Abdomen. Image size 512x512. Computed tomography.
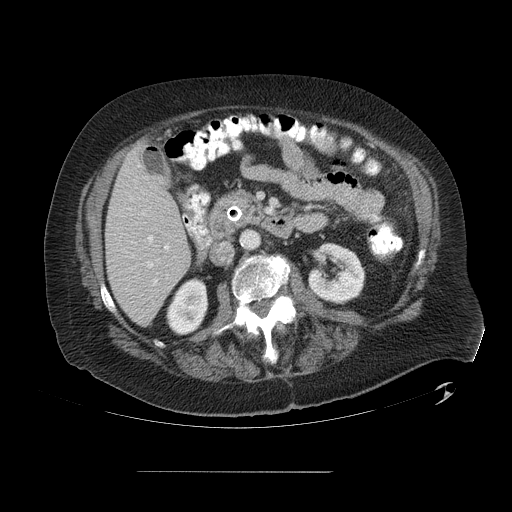
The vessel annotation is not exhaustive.
Hepatic vessel = bbox=[157, 259, 158, 260]; bbox=[165, 245, 168, 249]; bbox=[131, 198, 133, 199]; bbox=[147, 262, 152, 267]; bbox=[154, 280, 156, 284]; bbox=[142, 213, 144, 214]; bbox=[148, 235, 152, 240].